240x240, Head
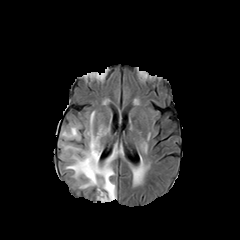
FLAIR MRI.
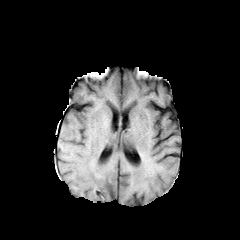
Same slice, T1-weighted MR image.
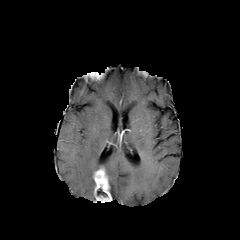
Post-contrast T1-weighted MR image of the same slice.
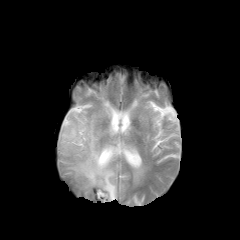
T2-weighted MRI of the same slice.
The enhancing tumor is located at (94,166,111,200). 3 edema regions appear at (60,112,123,198), (134,169,143,181), (110,180,116,199).